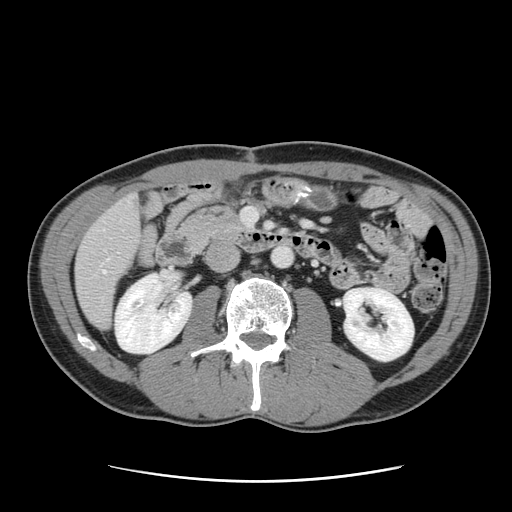

Abdomen; Computed tomography; Image size 512x512
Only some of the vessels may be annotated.
The hepatic vessel appears at 103,270,105,272.